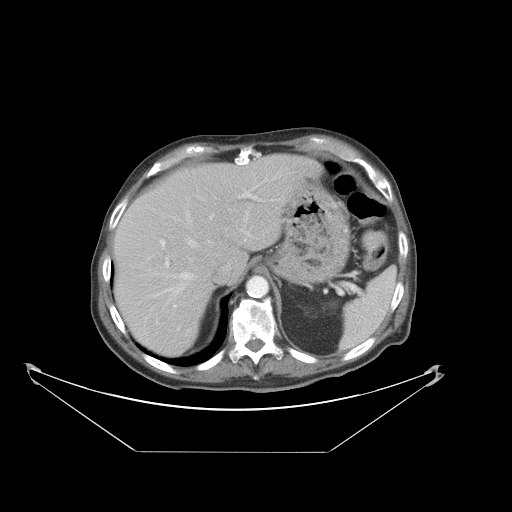 Liver, CT image, Image size 512x512

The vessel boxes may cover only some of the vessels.
<segmentation partial="true">
  <hepatic_vessel shown="15" total="17">245,215,247,221; 185,210,191,223; 239,229,249,234; 181,273,191,280; 175,284,185,294; 209,214,214,219; 224,264,230,270; 186,238,196,247; 166,258,169,266; 272,197,283,200; 161,288,175,293; 186,256,192,259; 208,240,211,242; 159,239,165,248; 237,187,265,201</hepatic_vessel>
</segmentation>